Computed tomography; Field of view 386 mm wide, 2.50 mm slice spacing

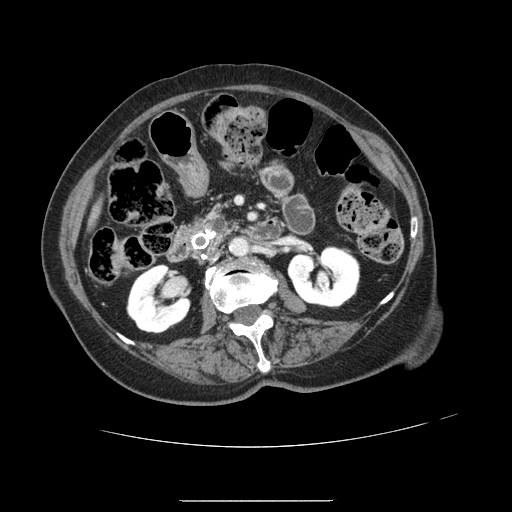 Pancreas = 188,211,232,251.